FLAIR magnetic resonance.
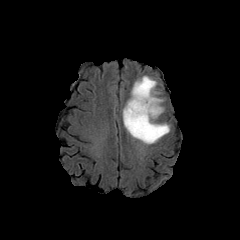
T1-weighted MR.
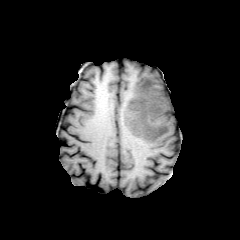
Post-contrast T1-weighted MR.
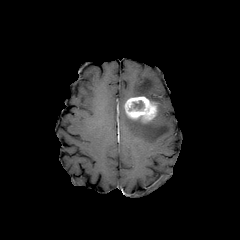
T2-weighted MRI.
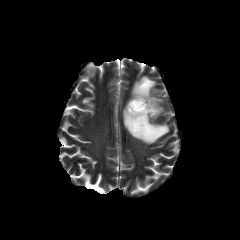
The non-enhancing tumor core is at 134,101,143,109. The edema is located at 122,75,169,144. The enhancing tumor is located at 125,96,158,122.